Computed tomography | 512x512 | Abdomen
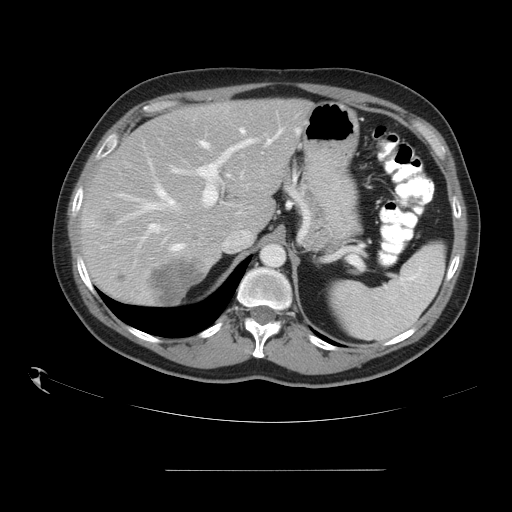 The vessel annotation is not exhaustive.
{
  "hepatic_vessel": [
    "240, 128, 244, 133",
    "267, 128, 282, 144",
    "227, 174, 229, 176",
    "147, 224, 158, 233",
    "156, 186, 173, 204",
    "196, 139, 254, 206",
    "132, 203, 162, 215",
    "200, 140, 209, 148"
  ],
  "liver_tumor": [
    "147, 257, 204, 304",
    "100, 209, 115, 227"
  ]
}